Liver; CT slice
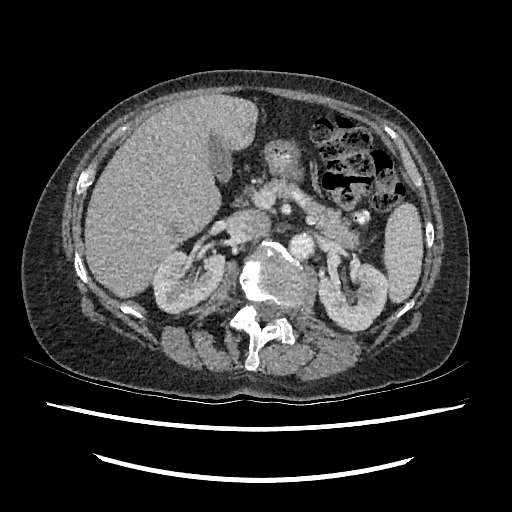 Liver: (x1=85, y1=94, x2=257, y2=297).
Kidney: (x1=153, y1=252, x2=224, y2=313), (x1=319, y1=252, x2=389, y2=330).
Hepatic lesion: (x1=172, y1=226, x2=183, y2=235).